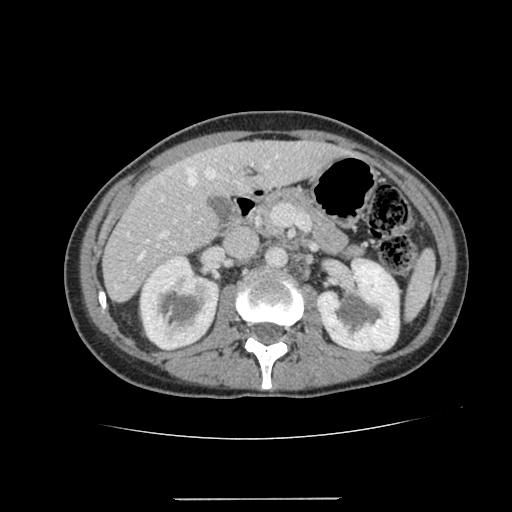
Liver, 512x512 px, CT

<segmentation>
  <liver>101 139 349 301</liver>
  <kidney>141 256 217 349, 317 259 398 350</kidney>
</segmentation>